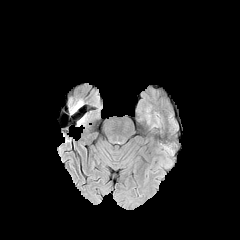
FLAIR MRI.
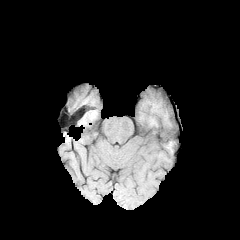
T1-weighted magnetic resonance of the same slice.
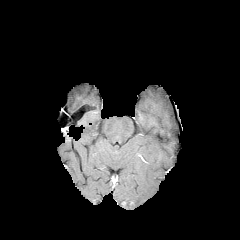
Same slice, post-contrast T1-weighted MRI.
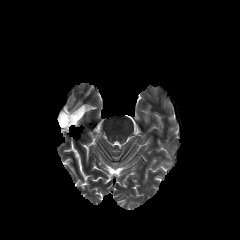
T2-weighted MRI.
Image size 240x240.
The edema is at [x1=68, y1=99, x2=83, y2=114].